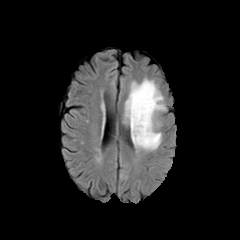
FLAIR MR image.
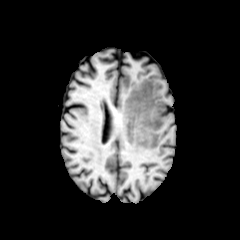
T1-weighted magnetic resonance.
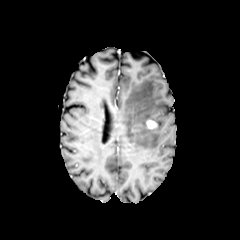
Post-contrast T1-weighted MRI of the same slice.
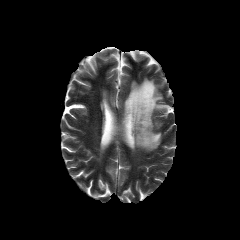
T2-weighted magnetic resonance of the same slice.
Head
Edema = left=124, top=78, right=166, bottom=150.
Enhancing tumor = left=146, top=119, right=157, bottom=128.